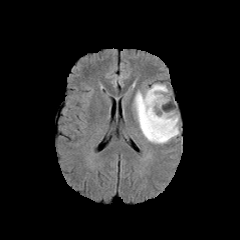
FLAIR MRI.
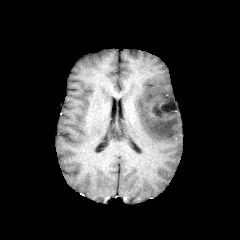
T1-weighted MRI.
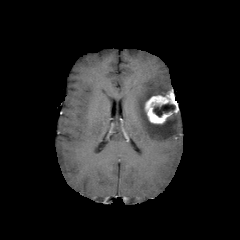
Post-contrast T1-weighted MR image of the same slice.
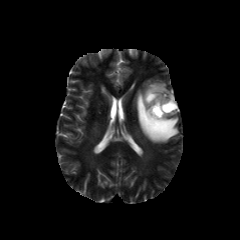
Same slice, T2-weighted MRI.
Head, Image size 240x240
{
  "edema": [
    "region(134, 82, 179, 143)"
  ],
  "enhancing_tumor": [
    "region(144, 89, 178, 124)"
  ],
  "non-enhancing_tumor_core": [
    "region(153, 103, 175, 116)"
  ]
}